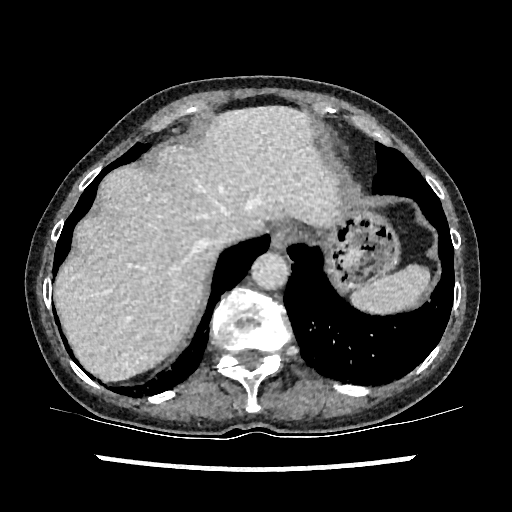
CT image

The liver is located at 55 107 339 379.